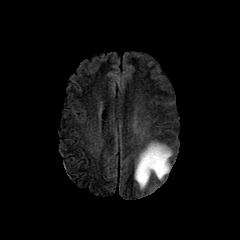
FLAIR MR image.
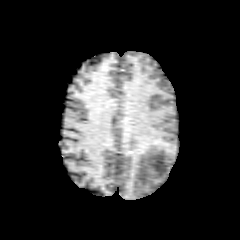
T1-weighted magnetic resonance of the same slice.
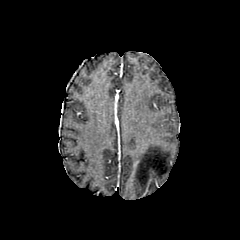
Post-contrast T1-weighted MRI.
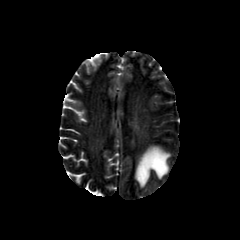
Same slice, T2-weighted magnetic resonance.
Head
Edema — x1=134 y1=143 x2=171 y2=188.